Slice index 9, Pelvis
T2-weighted MR.
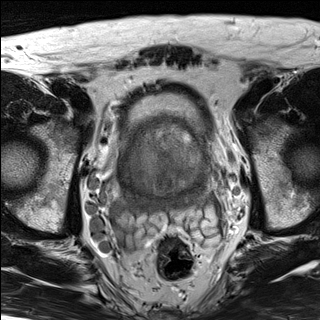
ADC MR image.
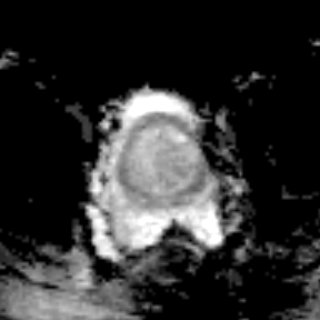
Prostate transition zone — [123, 126, 202, 195].